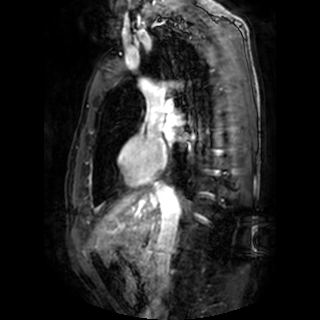 Heart, MR
The left atrium lies within bbox=[163, 128, 174, 140].